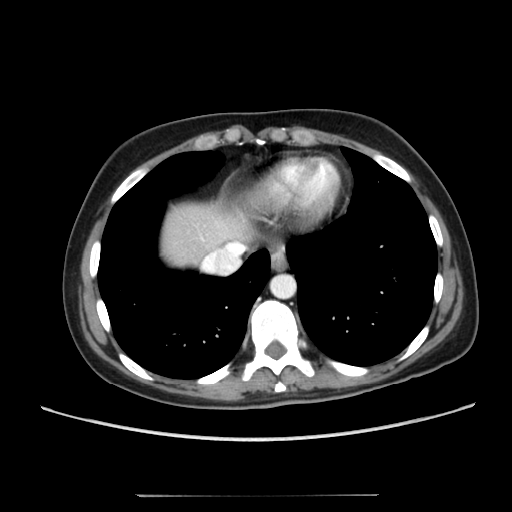

CT slice; Image size 512x512; Liver

The liver is located at box=[159, 201, 254, 268]. The focal liver lesion is at box=[183, 260, 199, 267].